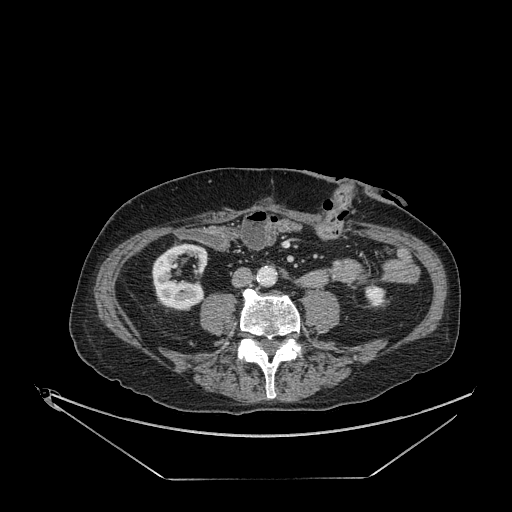

512x512; Computed tomography; Abdomen
Kidney = (x1=153, y1=244, x2=206, y2=309), (x1=366, y1=286, x2=384, y2=305).